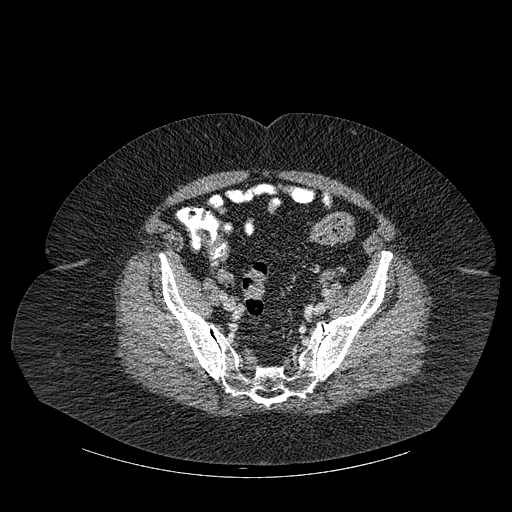 CT image.
<segmentation>
  <bone>x1=227 y1=191 x2=240 y2=201, x1=159 y1=251 x2=392 y2=406</bone>
</segmentation>